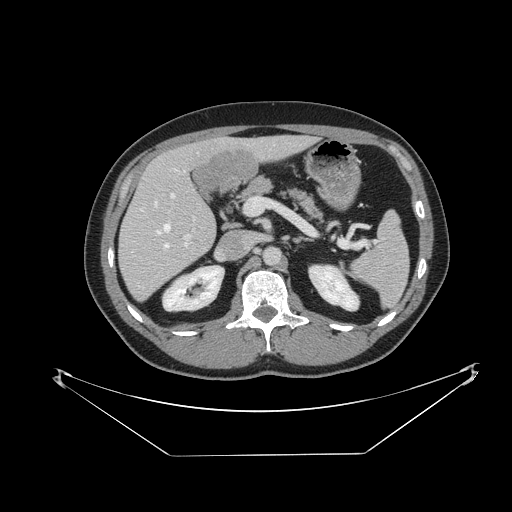

CT scan slice. 512x512 px. {"spleen": ["region(352, 213, 408, 307)"]}